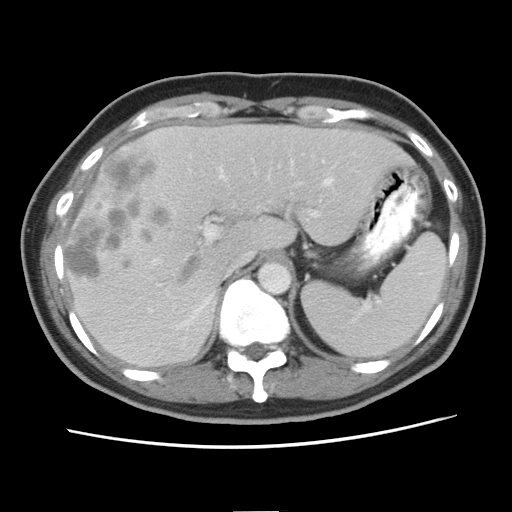 Abdomen; Computed tomography
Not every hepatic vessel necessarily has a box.
* hepatic vessel: (x1=205, y1=227, x2=215, y2=237), (x1=324, y1=179, x2=332, y2=185), (x1=322, y1=161, x2=324, y2=162), (x1=218, y1=167, x2=226, y2=179), (x1=267, y1=176, x2=269, y2=178), (x1=165, y1=290, x2=166, y2=291), (x1=151, y1=259, x2=161, y2=265), (x1=290, y1=160, x2=293, y2=169), (x1=148, y1=308, x2=151, y2=312), (x1=175, y1=294, x2=212, y2=329), (x1=310, y1=212, x2=318, y2=217)
* liver tumor: (x1=64, y1=149, x2=174, y2=280)